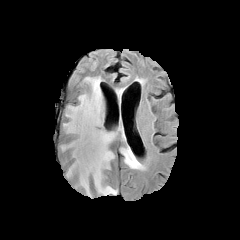
FLAIR MR.
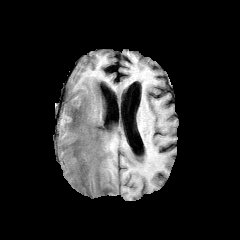
Same slice, T1-weighted magnetic resonance.
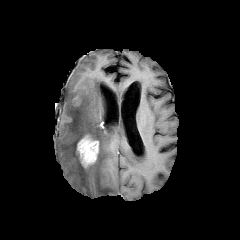
Post-contrast T1-weighted MR of the same slice.
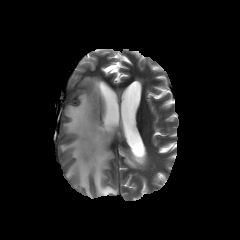
T2-weighted MR image.
enhancing tumor: (x1=77, y1=135, x2=98, y2=167) | edema: (x1=119, y1=147, x2=137, y2=169), (x1=61, y1=76, x2=125, y2=195)